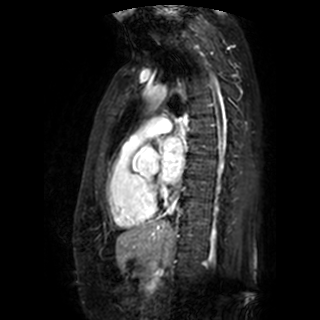

MRI slice | Heart
* left atrium: 160 137 184 182